240x240 px | Head | Slice index 132
FLAIR MRI.
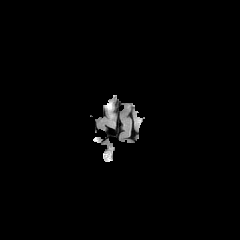
T1-weighted MR image.
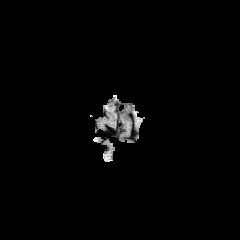
Post-contrast T1-weighted MR.
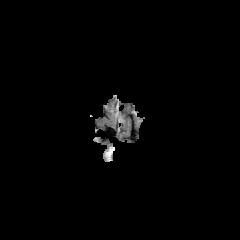
T2-weighted MR image.
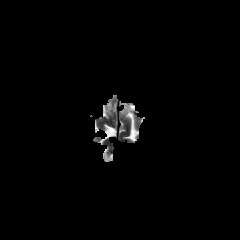
Segmented structures:
* edema: (x1=105, y1=100, x2=114, y2=117)